Slice 75 of 155 | Image size 240x240 | Brain
FLAIR MRI.
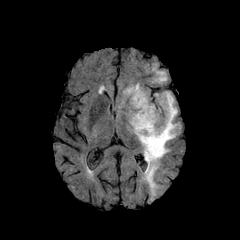
T1-weighted magnetic resonance.
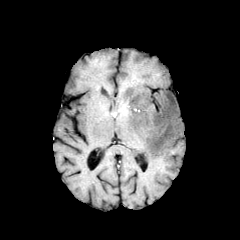
Post-contrast T1-weighted magnetic resonance.
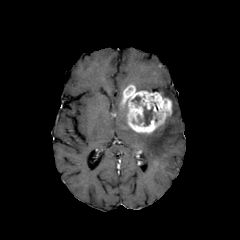
T2-weighted MR.
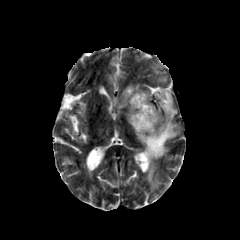
Enhancing tumor — (122,85,172,133).
Edema — (134,91,180,187), (156,71,167,82).
Non-enhancing tumor core — (144,107,152,125).